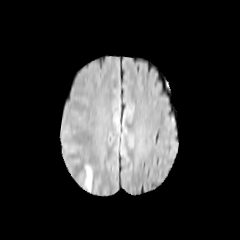
FLAIR MR.
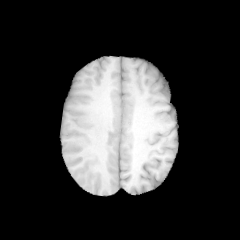
T1-weighted MRI of the same slice.
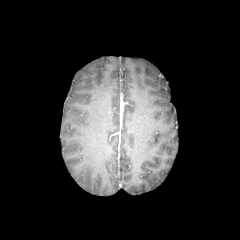
Post-contrast T1-weighted magnetic resonance of the same slice.
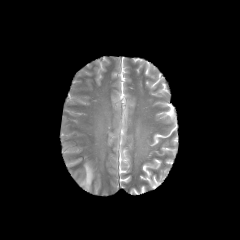
T2-weighted MRI.
240x240 px
<segmentation>
  <edema>(x1=82, y1=164, x2=92, y2=189)</edema>
</segmentation>